Computed tomography 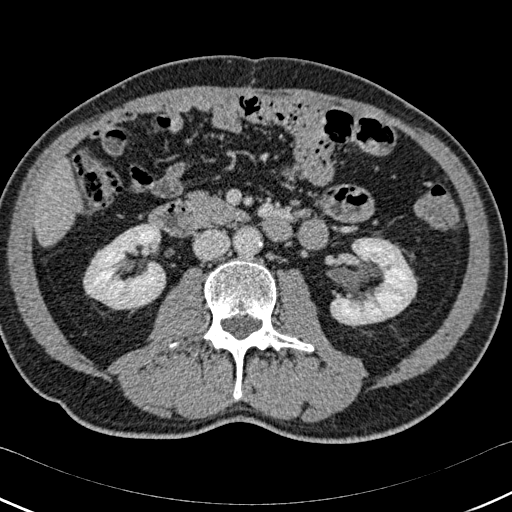

* bone: left=203, top=260, right=313, bottom=399
* kidney: left=84, top=224, right=164, bottom=308; left=331, top=238, right=416, bottom=324
* liver: left=35, top=162, right=80, bottom=245